Image size 512x512, CT scan slice

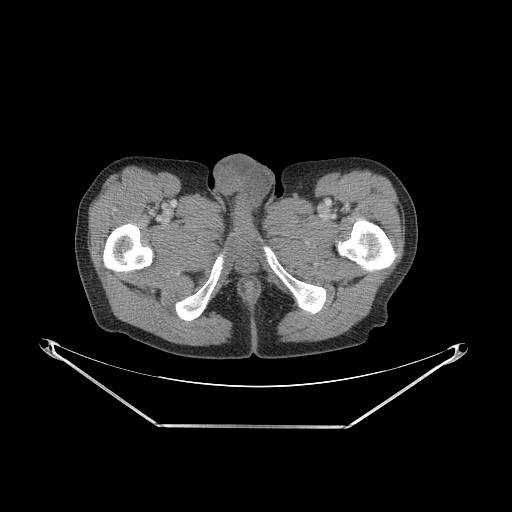

{"bone": ["(338,219,396,270)", "(264,247,325,313)", "(176,255,222,320)", "(103,224,151,271)"]}